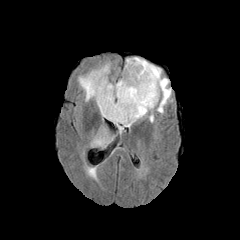
FLAIR MR image.
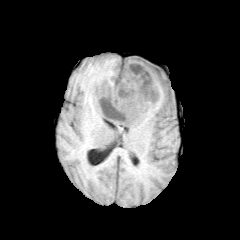
T1-weighted MR.
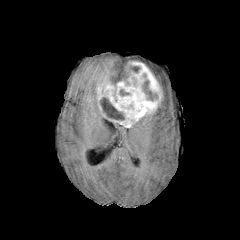
Post-contrast T1-weighted MR image.
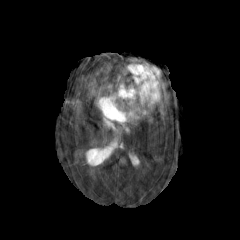
Same slice, T2-weighted MR.
Enhancing tumor — 95,61,163,127.
Edema — 116,124,125,134; 78,63,111,106; 121,57,172,115; 93,124,113,146.
Non-enhancing tumor core — 129,65,140,73; 102,98,123,119; 142,81,157,100; 119,89,130,96.